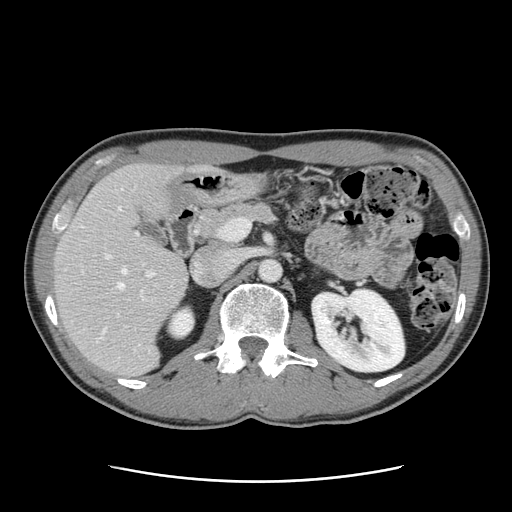
CT scan slice | Liver
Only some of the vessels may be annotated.
hepatic vessel: [x1=146, y1=271, x2=153, y2=276], [x1=105, y1=254, x2=109, y2=258], [x1=122, y1=268, x2=125, y2=273], [x1=117, y1=283, x2=123, y2=288], [x1=96, y1=337, x2=99, y2=340], [x1=102, y1=327, x2=104, y2=333], [x1=140, y1=290, x2=144, y2=299], [x1=136, y1=232, x2=137, y2=234], [x1=118, y1=207, x2=120, y2=210]